Slice 104/149. CT.

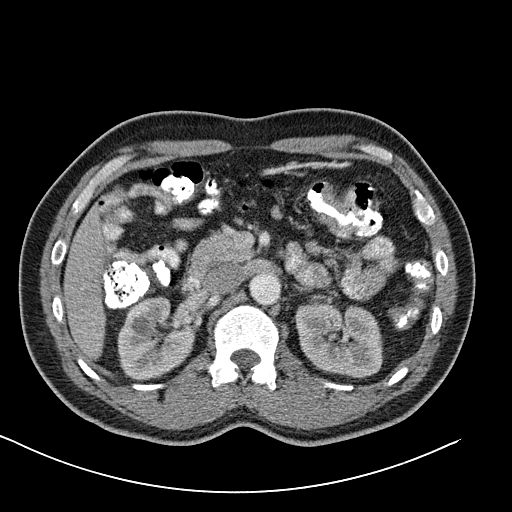 Colon tumor at (left=316, top=214, right=357, bottom=237), (left=323, top=183, right=357, bottom=213).